CT slice, Liver 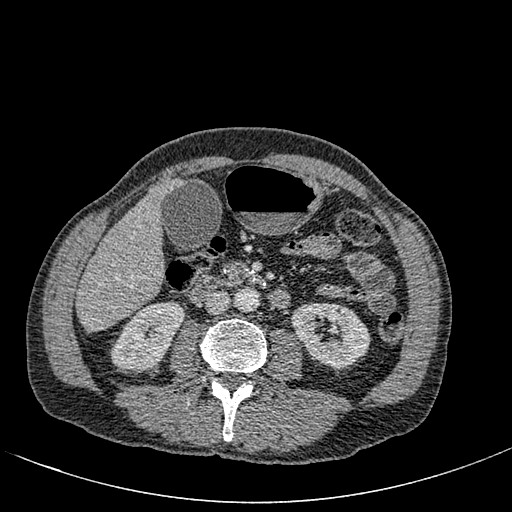
Annotated regions:
* liver: 76 180 182 330
* kidney: 291 303 369 368, 111 302 184 371